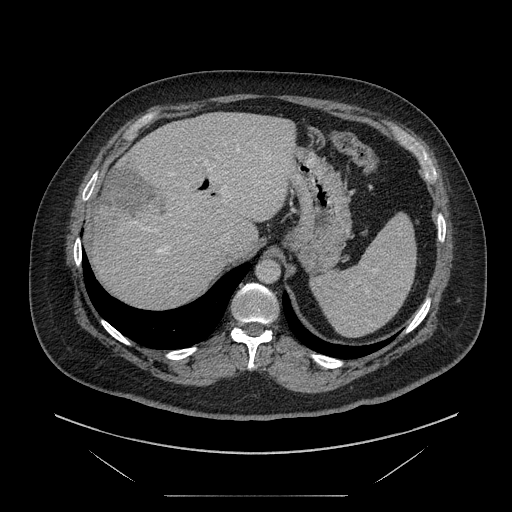
512x512 px; Computed tomography

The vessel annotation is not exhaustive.
Liver tumor: bounding box left=100, top=165, right=165, bottom=214.
Hepatic vessel: bounding box left=222, top=189, right=231, bottom=198.